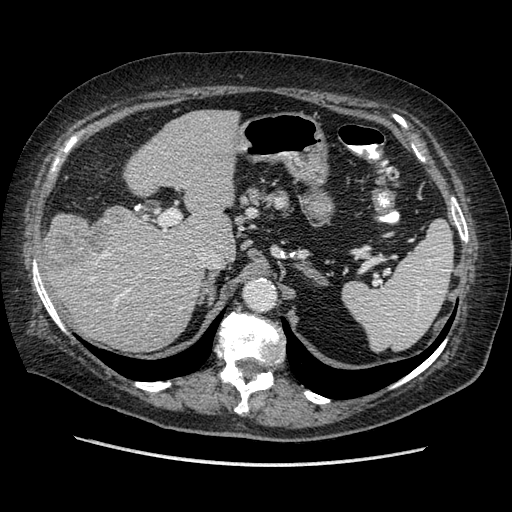

CT; 512x512
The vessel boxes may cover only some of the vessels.
liver_tumor:
  - <box>48,215,118,263</box>